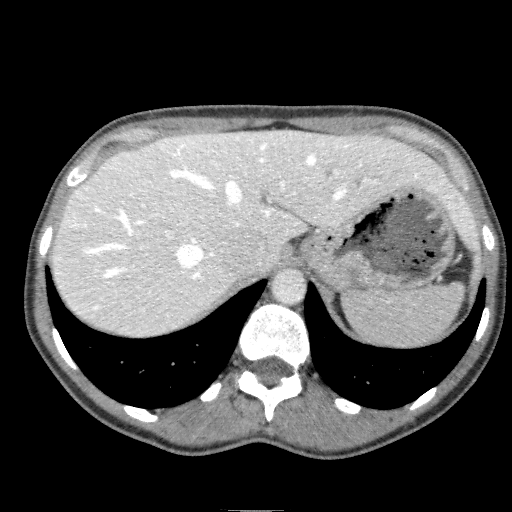
CT scan slice
Liver — 52 129 482 337.